CT slice; Slice 66 of 106; Abdomen; Image width 390 mm 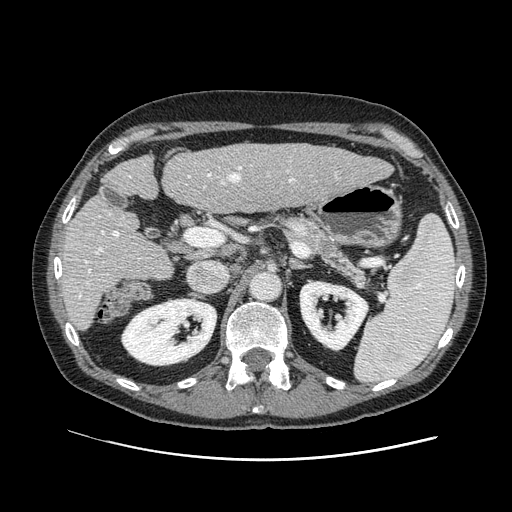
pancreatic tumor: region(321, 240, 332, 256)